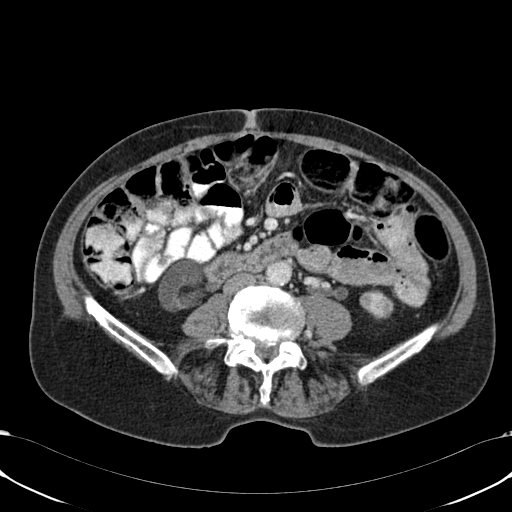

CT image | 512x512 px | Abdomen
Kidney at <bbox>361, 293, 391, 316</bbox>.